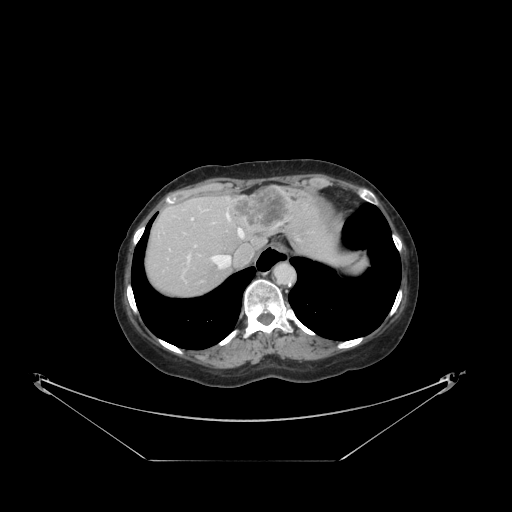

Abdomen | CT
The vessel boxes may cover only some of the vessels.
{
  "liver_tumor": [
    "230,187,293,234"
  ],
  "hepatic_vessel": [
    "235,258,236,260",
    "236,251,239,255",
    "187,255,189,260",
    "237,227,244,237",
    "226,212,230,221",
    "211,255,232,268"
  ]
}